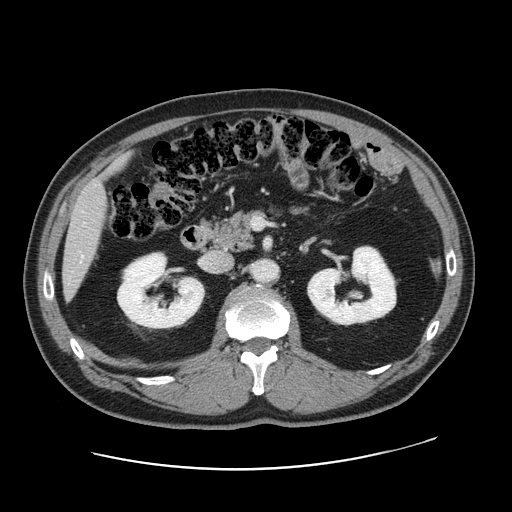
CT image; Abdomen
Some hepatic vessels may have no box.
hepatic vessel: x1=95, y1=180, x2=100, y2=185; x1=80, y1=254, x2=82, y2=262; x1=83, y1=223, x2=85, y2=224; x1=65, y1=291, x2=71, y2=295; x1=101, y1=193, x2=105, y2=204